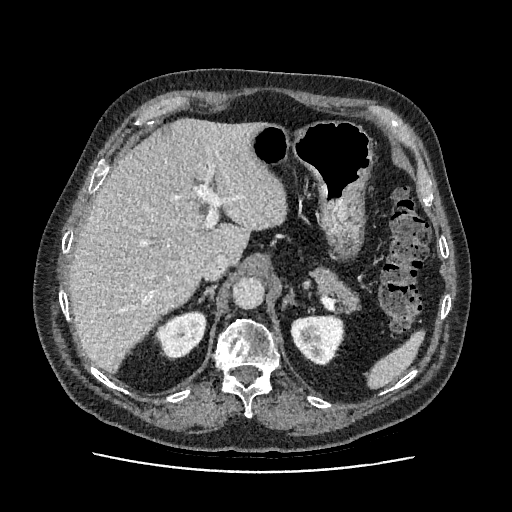 Computed tomography
Annotated regions:
- kidney: (292,317,342,363), (158,313,204,356)
- liver: (69,118,286,373)